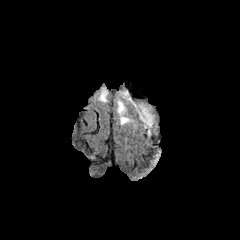
FLAIR magnetic resonance.
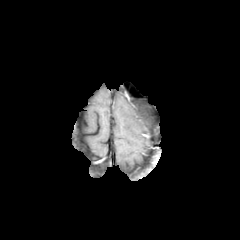
T1-weighted MR image of the same slice.
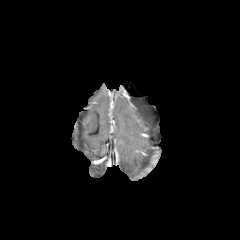
Post-contrast T1-weighted MR of the same slice.
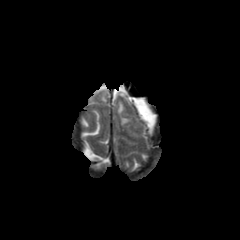
T2-weighted MRI of the same slice.
3 edema regions are located at <box>116,90,132,125</box>, <box>133,102,153,127</box>, <box>98,88,108,101</box>. The non-enhancing tumor core is located at <box>136,102,151,118</box>.